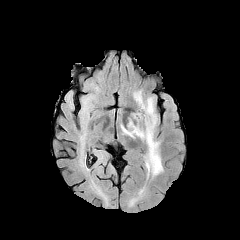
FLAIR MRI.
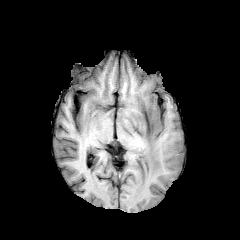
T1-weighted MR of the same slice.
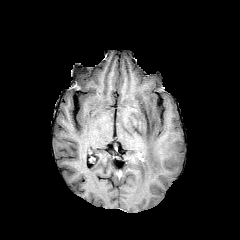
Post-contrast T1-weighted magnetic resonance of the same slice.
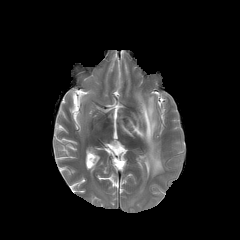
T2-weighted MRI.
Brain.
Non-enhancing tumor core = rect(144, 111, 150, 130).
Edema = rect(121, 90, 163, 177).